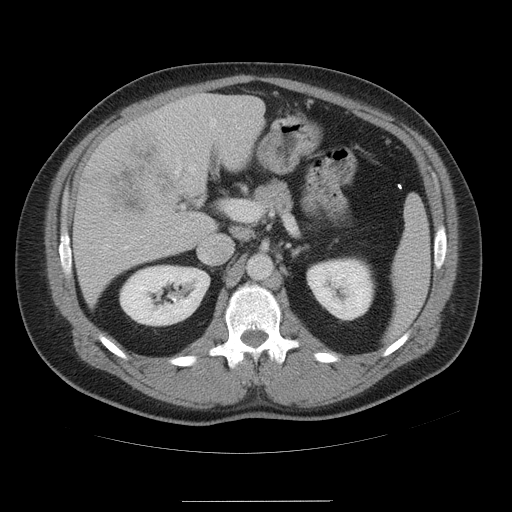

CT image
{"spleen": ["region(388, 197, 429, 339)"]}